FLAIR MR.
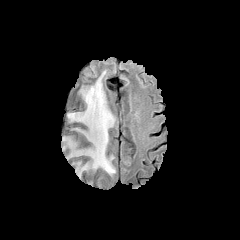
T1-weighted MRI.
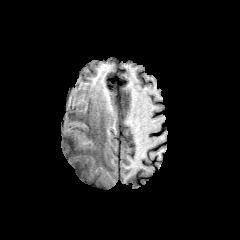
Post-contrast T1-weighted MR.
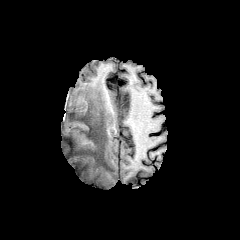
T2-weighted MR image.
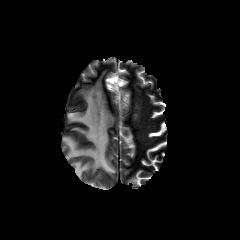
Segmented structures:
• edema: rect(66, 78, 116, 175)